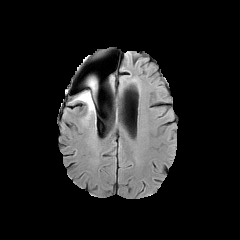
FLAIR magnetic resonance.
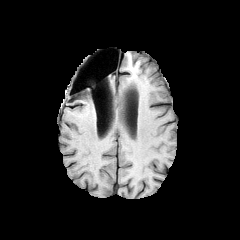
T1-weighted MR image.
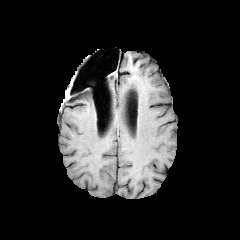
Post-contrast T1-weighted magnetic resonance.
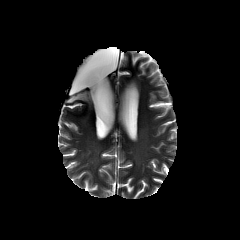
T2-weighted magnetic resonance.
<segmentation>
  <edema>(70,77,96,118)</edema>
  <non-enhancing_tumor_core>(88,78,95,90)</non-enhancing_tumor_core>
</segmentation>